Medial temporal lobe | MRI 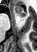

Anterior hippocampus: bounding box 12 5 25 16.